CT scan slice, Slice 166/217

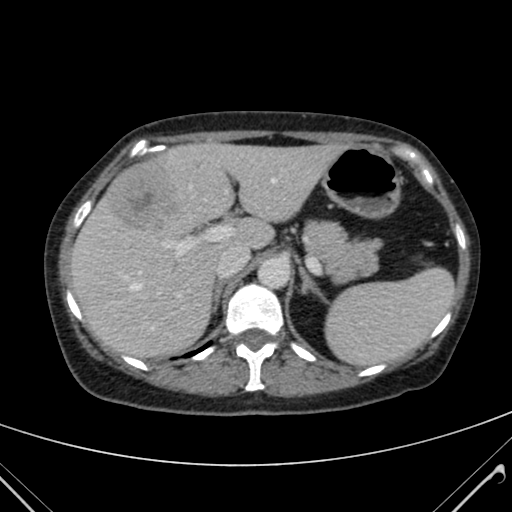 Segmented structures:
* liver: bbox=[73, 142, 333, 357]
* focal liver lesion: bbox=[107, 165, 181, 231]